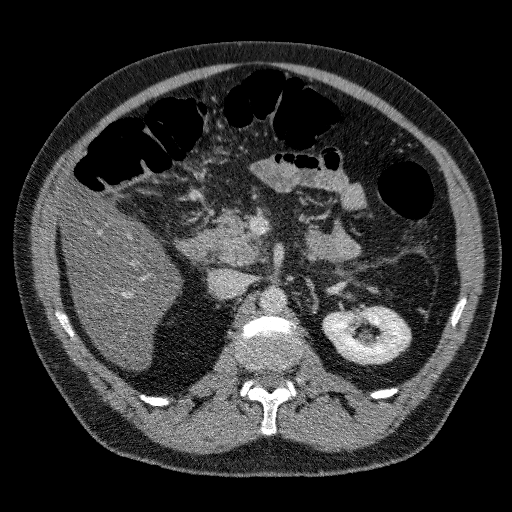

Liver, Image size 512x512, CT image
kidney:
  - <box>324,308,409,362</box>
liver_lesion:
  - <box>128,229,147,245</box>
liver:
  - <box>60,187,179,369</box>